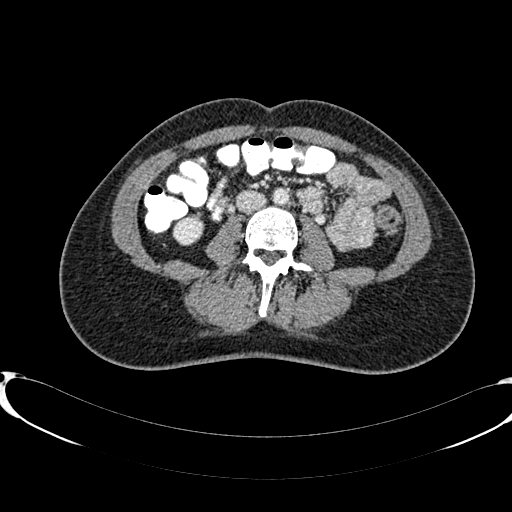

CT image. Abdomen.
kidney: <bbox>174, 220, 198, 243</bbox>